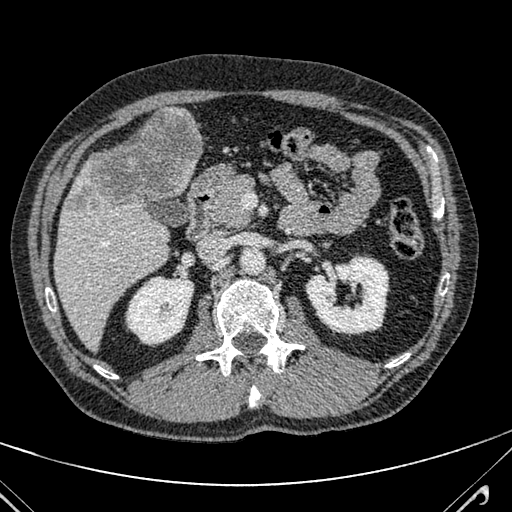 CT image
2 liver regions are bounded by rect(54, 159, 167, 348); rect(172, 159, 196, 194). The hepatic lesion is bounded by rect(70, 109, 198, 209).